FLAIR magnetic resonance.
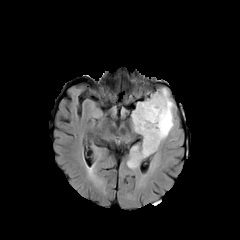
T1-weighted MR.
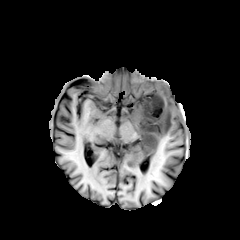
Post-contrast T1-weighted MR image.
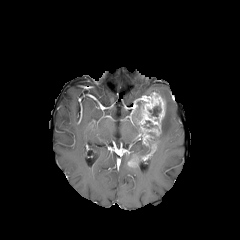
T2-weighted magnetic resonance.
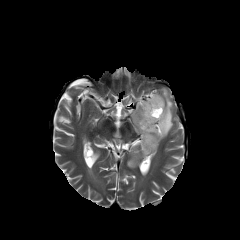
Brain.
The enhancing tumor is bounded by [132,92,165,145]. The non-enhancing tumor core lies within [149,106,161,117]. The edema is located at [142,88,174,153].